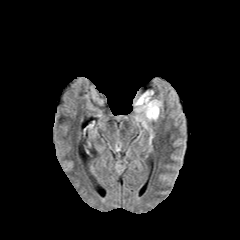
FLAIR MRI.
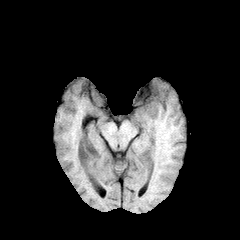
T1-weighted MR of the same slice.
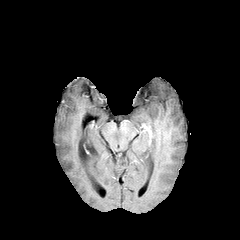
Same slice, post-contrast T1-weighted MR.
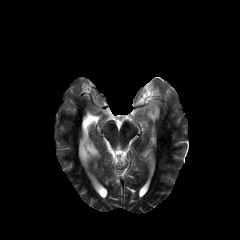
Same slice, T2-weighted MR.
- edema: bbox=[133, 86, 164, 128]